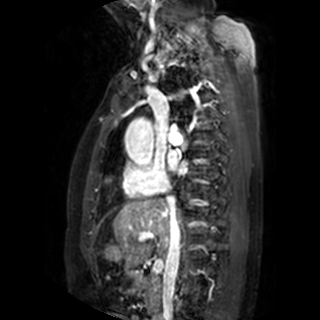 Heart. 320x320. MR.

{
  "left_atrium": [
    "bbox=[168, 152, 186, 173]"
  ]
}